Brain.
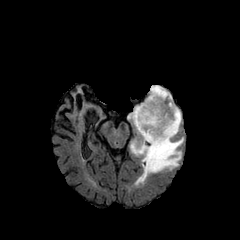
FLAIR magnetic resonance.
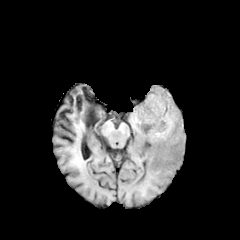
T1-weighted MRI of the same slice.
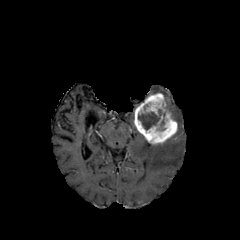
Post-contrast T1-weighted MR image of the same slice.
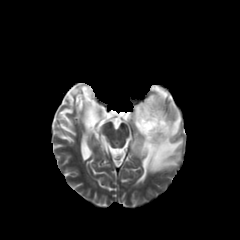
T2-weighted MR image.
non-enhancing_tumor_core:
  - bbox=[138, 112, 159, 129]
enhancing_tumor:
  - bbox=[134, 92, 177, 144]
edema:
  - bbox=[130, 85, 184, 185]
  - bbox=[127, 112, 133, 123]